512x512, CT slice
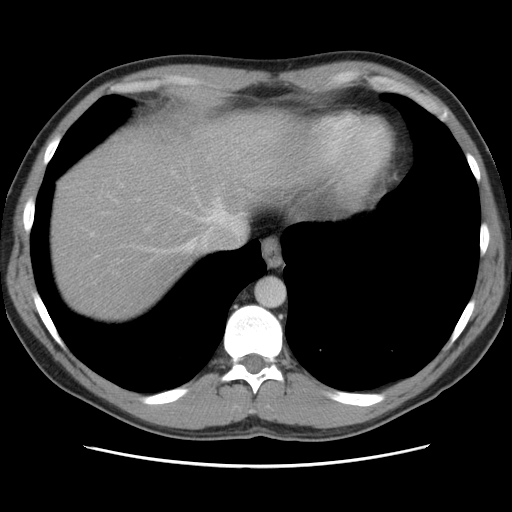 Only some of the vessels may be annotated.
hepatic_vessel:
  - [x1=216, y1=198, x2=220, y2=205]
  - [x1=149, y1=238, x2=196, y2=252]
  - [x1=92, y1=233, x2=94, y2=235]
  - [x1=208, y1=157, x2=209, y2=159]
  - [x1=121, y1=184, x2=122, y2=186]